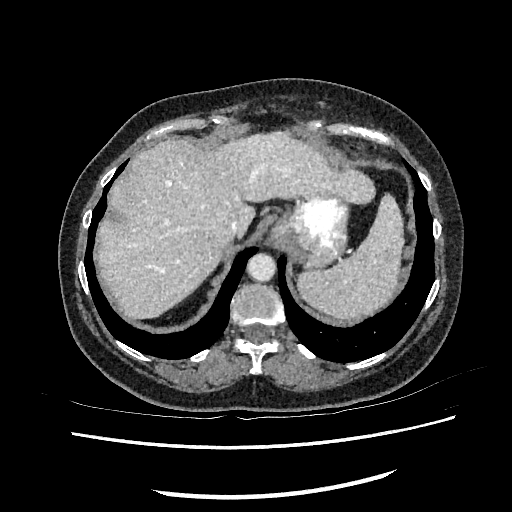

CT slice
Liver: bounding box 97, 133, 373, 318.